Image size 37x45, Hippocampus, MRI slice
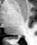

{"posterior_hippocampus": ["rect(12, 37, 19, 39)"]}